Image size 240x240. Brain. Slice 92 of 155.
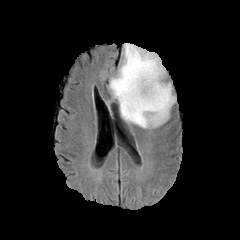
FLAIR magnetic resonance.
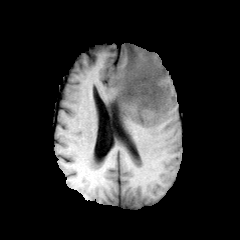
T1-weighted MR.
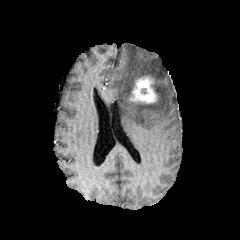
Post-contrast T1-weighted MRI of the same slice.
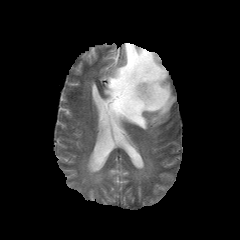
T2-weighted MR image.
enhancing tumor: rect(127, 75, 157, 104) | edema: rect(105, 43, 176, 128)